Slice index 524, Computed tomography

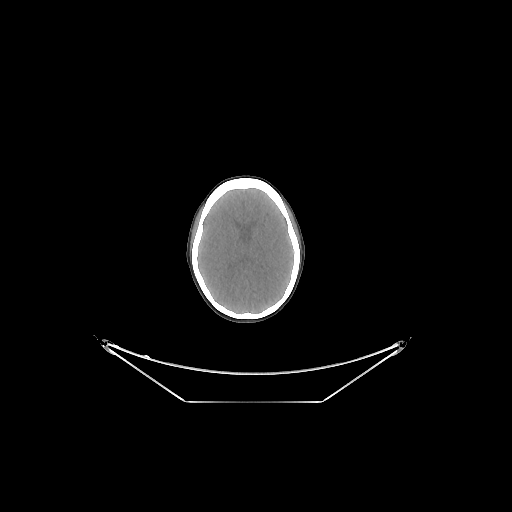

The brain lies within box=[197, 188, 294, 313].